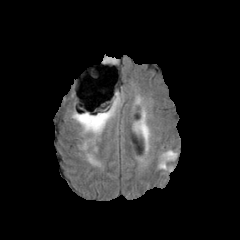
FLAIR MRI.
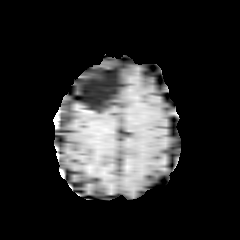
T1-weighted MRI.
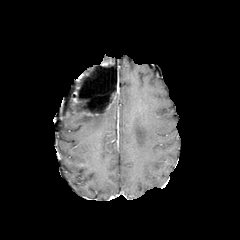
Same slice, post-contrast T1-weighted MRI.
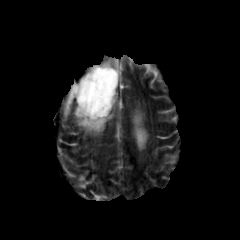
T2-weighted MR image of the same slice.
Head
{
  "non-enhancing_tumor_core": [
    "85, 88, 119, 117"
  ],
  "edema": [
    "71, 104, 120, 137",
    "134, 96, 141, 106",
    "158, 150, 173, 169",
    "134, 108, 149, 146"
  ]
}